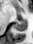 33x44. MR image. Hippocampus. - posterior hippocampus: x1=15, y1=19, x2=26, y2=31